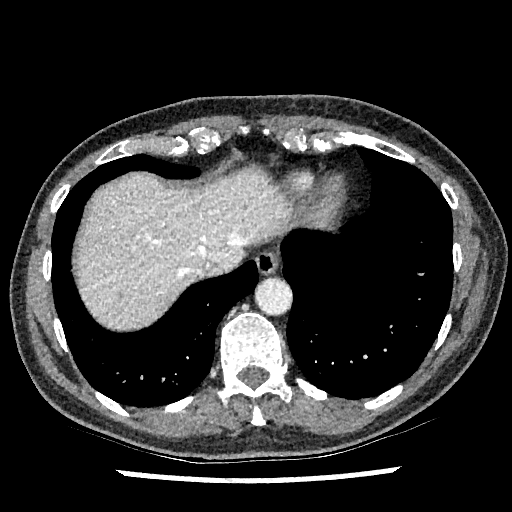

CT

<segmentation>
  <liver>(left=74, top=166, right=298, bottom=331)</liver>
</segmentation>